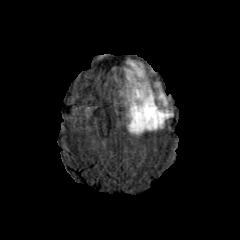
FLAIR MR image.
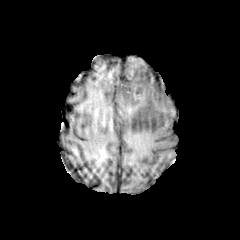
Same slice, T1-weighted MR image.
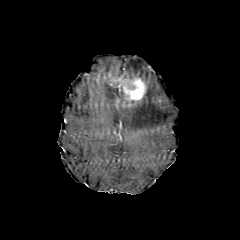
Same slice, post-contrast T1-weighted magnetic resonance.
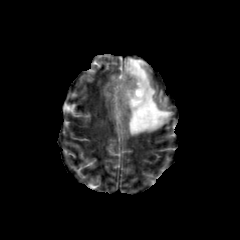
T2-weighted MR image of the same slice.
Image size 240x240.
Edema = (left=123, top=59, right=173, bottom=134).
Enhancing tumor = (left=119, top=76, right=146, bottom=100).